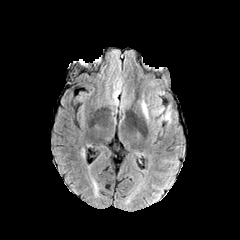
FLAIR MR.
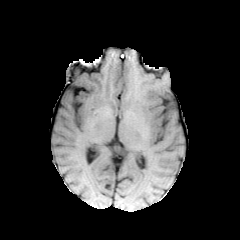
T1-weighted MR of the same slice.
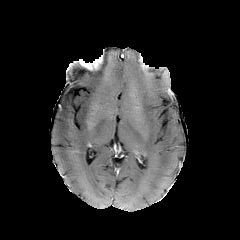
Post-contrast T1-weighted magnetic resonance.
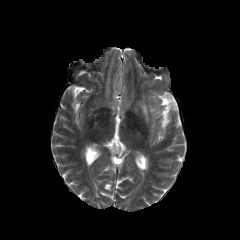
T2-weighted MRI.
Brain
edema: box=[162, 105, 171, 120]; box=[141, 101, 147, 118]